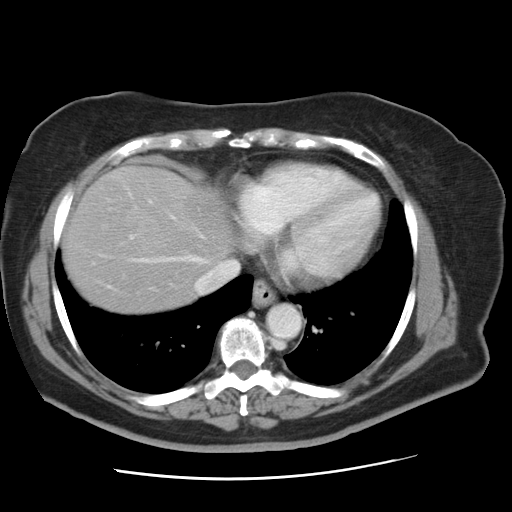 CT, Liver

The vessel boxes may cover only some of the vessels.
Hepatic vessel at [132,255,209,263], [194,258,232,292], [150,201,151,202], [130,235,132,237].